CT.

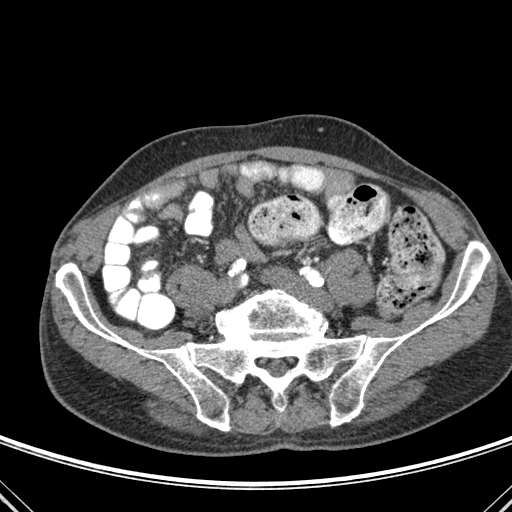

Bone at <box>55,241,490,431</box>.